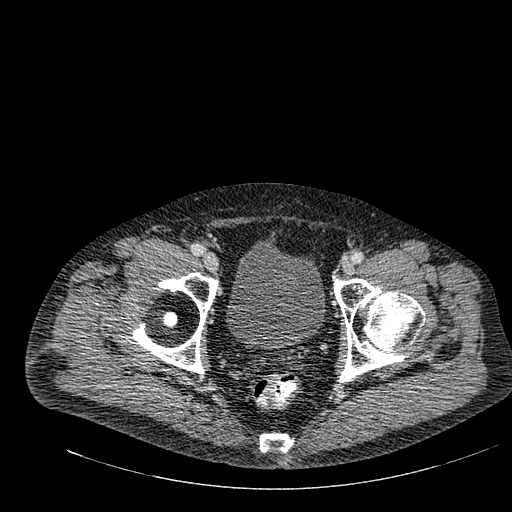
CT image, Image size 512x512, Lower abdomen
Urinary bladder at rect(226, 239, 325, 349).